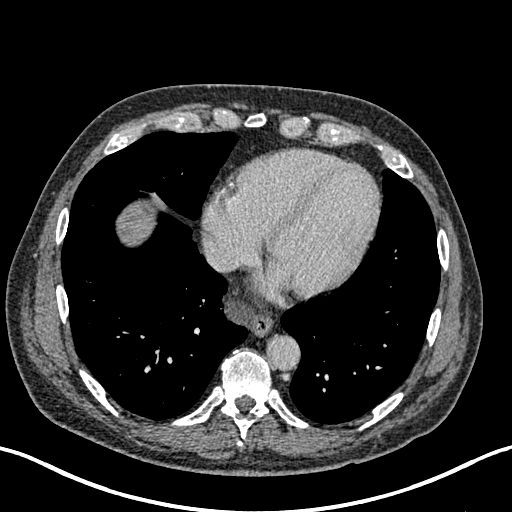

Computed tomography | Liver
The liver appears at bbox=[118, 203, 154, 244].